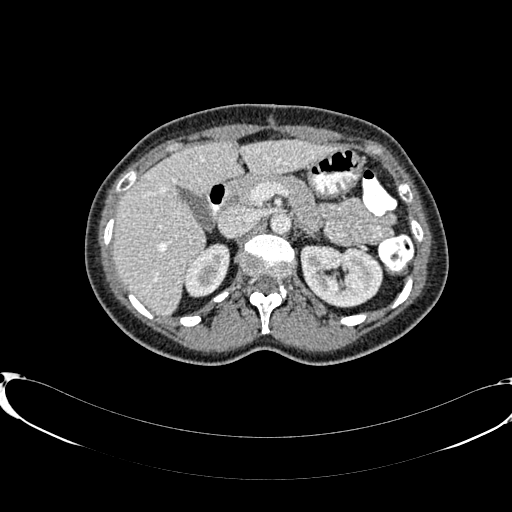
Abdomen. CT slice.

liver:
  - box=[112, 141, 338, 315]
kidney:
  - box=[186, 246, 227, 294]
  - box=[302, 247, 381, 305]